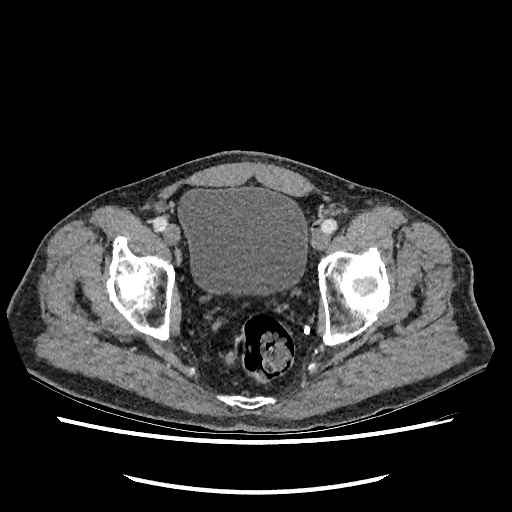

CT slice
Annotated regions:
- urinary bladder: <bbox>178, 186, 307, 294</bbox>